Slice 212 of 291 | CT image

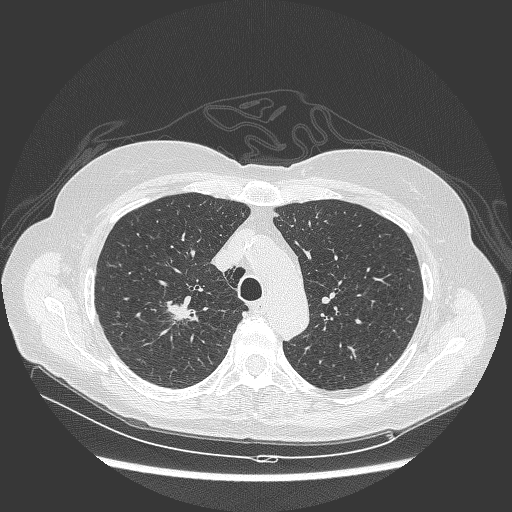
Lung tumor = box(165, 303, 198, 324).